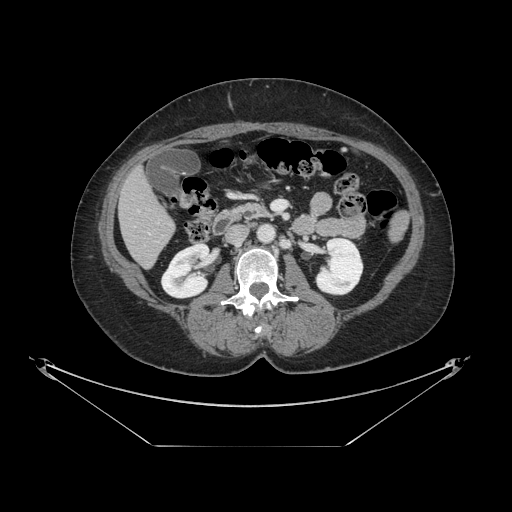

Image size 512x512. CT. The pancreas lies within 243:203:270:217.